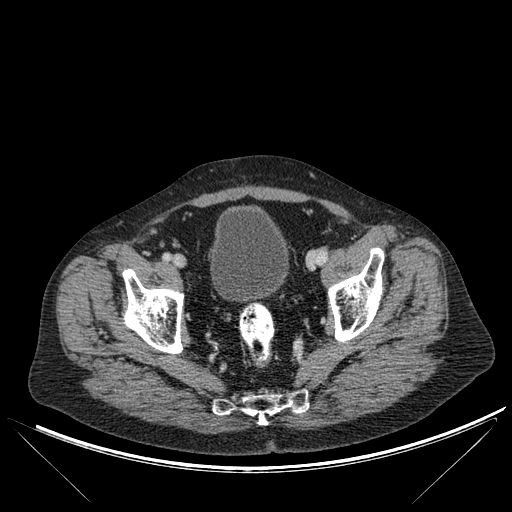

CT slice
urinary bladder: (210, 206, 288, 302) | bone: (213, 390, 308, 424), (122, 269, 183, 353), (328, 248, 383, 341)